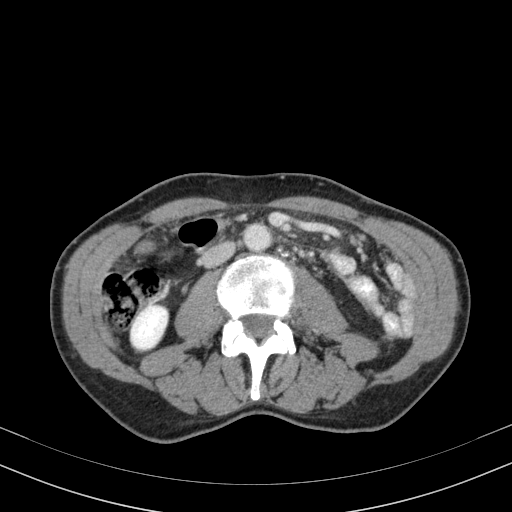

CT image

Segmented structures:
- kidney: left=131, top=306, right=167, bottom=348